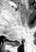

Medial temporal lobe. MR image. Image size 36x52.

The posterior hippocampus appears at box(14, 41, 21, 45).